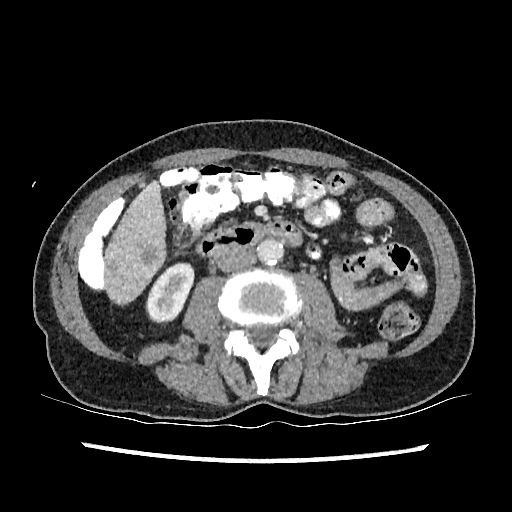 512x512; CT
The liver lies within 104 181 165 303. The kidney is bounded by 148 264 193 320. 2 focal liver lesion regions are bounded by 110 262 117 270, 140 244 157 264.